FLAIR MRI.
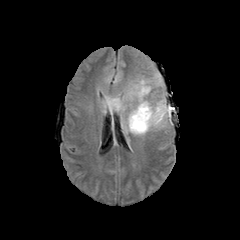
T1-weighted MRI.
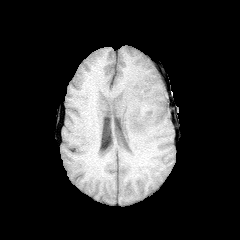
Post-contrast T1-weighted MR image.
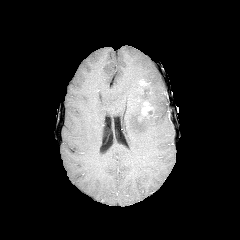
T2-weighted magnetic resonance.
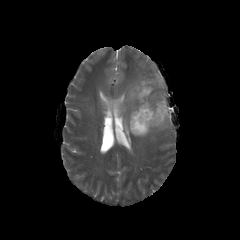
Brain
non-enhancing tumor core: 107 101 121 110, 135 79 158 121 | edema: 101 78 171 145 | enhancing tumor: 141 101 152 115